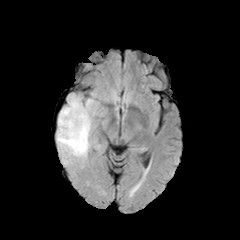
FLAIR MR image.
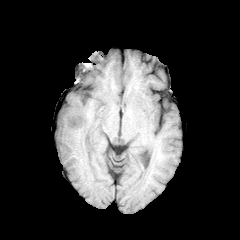
T1-weighted MR.
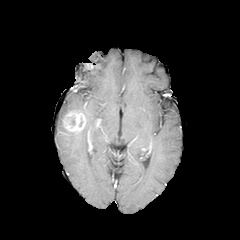
Post-contrast T1-weighted MR image of the same slice.
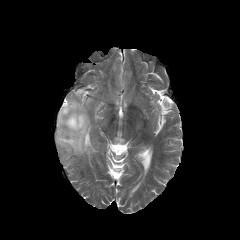
T2-weighted MR image of the same slice.
Brain
Edema: bounding box x1=56, y1=91, x2=103, y2=168.
Enhancing tumor: bounding box x1=63, y1=110, x2=86, y2=134.